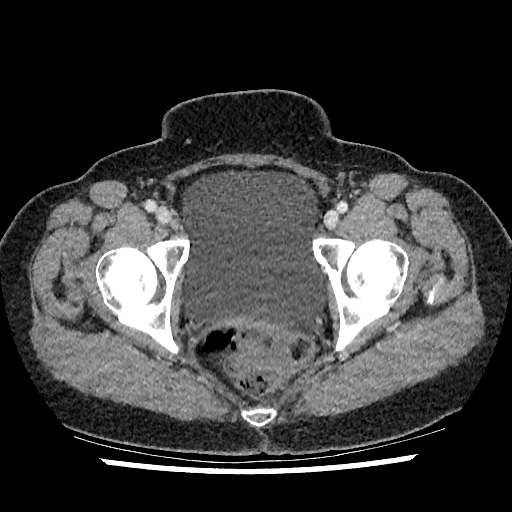

CT slice; Pelvis
urinary_bladder:
  - [x1=182, y1=170, x2=328, y2=329]